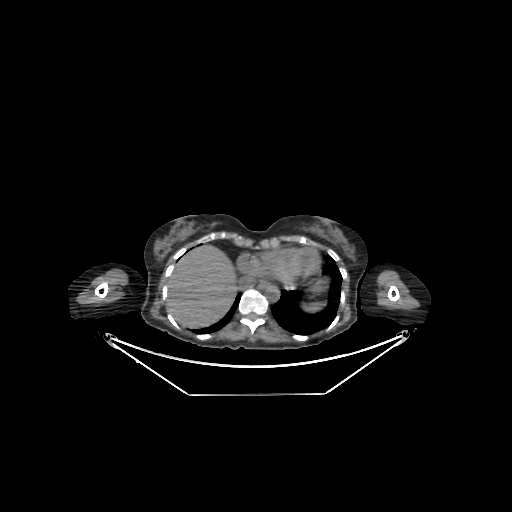
CT scan slice, Abdomen
Segmented structures:
- liver: 167,245,237,327